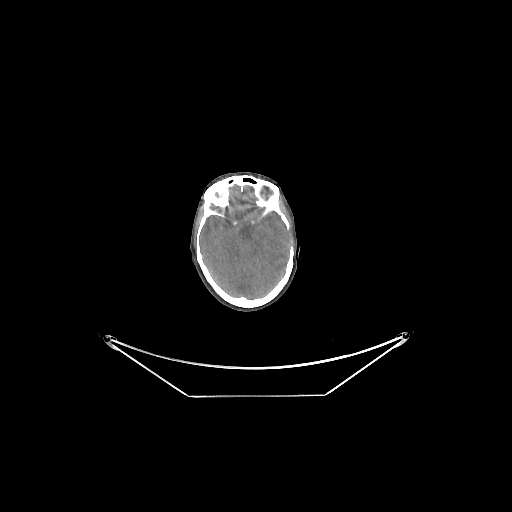
CT
Brain: bounding box [210, 206, 221, 213], [199, 184, 292, 299].